MRI. 35x44.

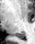 Posterior hippocampus at 15,32,25,38.